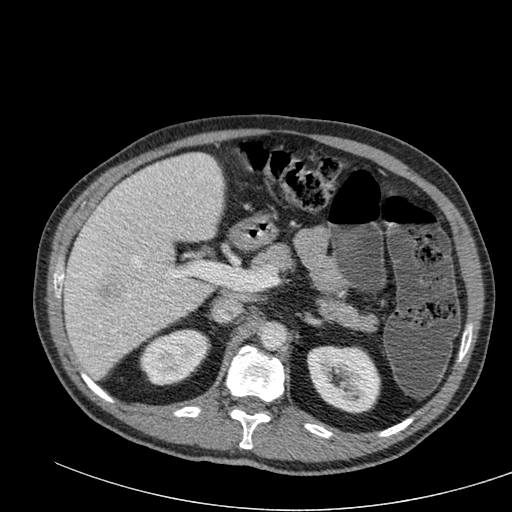

512x512, CT scan slice

Hepatic lesion: (99, 270, 125, 298).
Liver: (60, 153, 223, 379).
Kidney: (308, 347, 379, 411), (141, 330, 206, 384).